CT slice. 512x512 px. 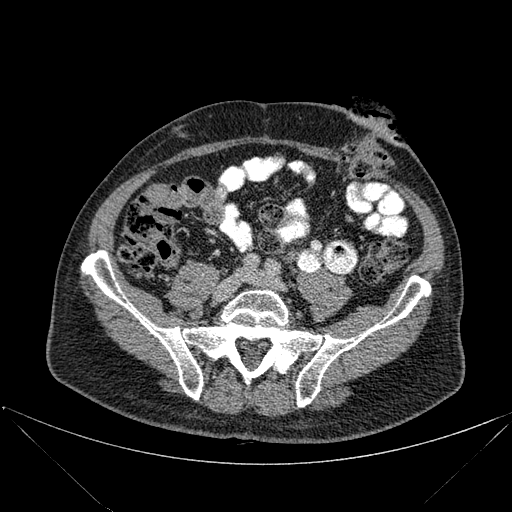
bone:
  - 81:250:430:406